Computed tomography. 512x512 px. Abdomen.

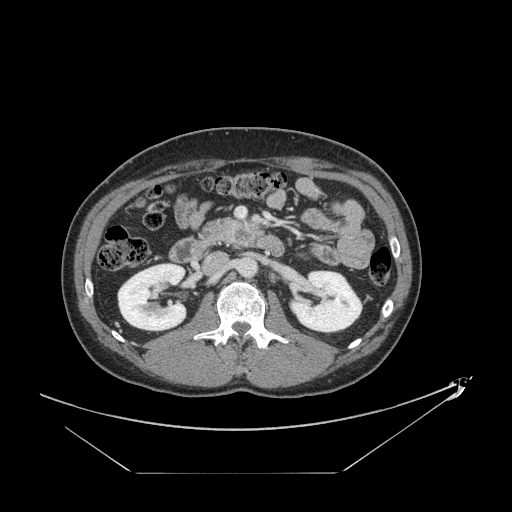
pancreas: <bbox>200, 219, 262, 246</bbox> | pancreatic tumor: <bbox>234, 229, 250, 240</bbox>